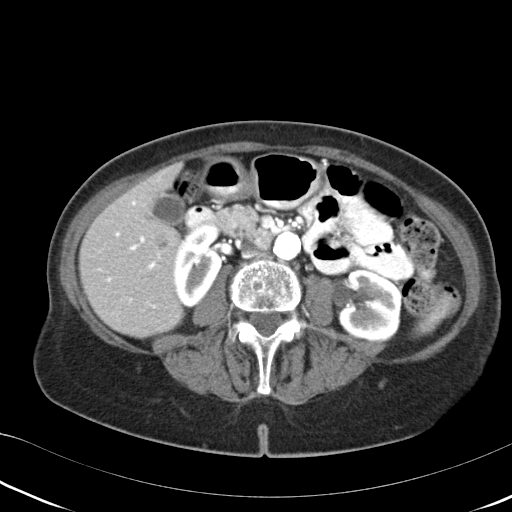 Computed tomography | Abdomen | 512x512

pancreas: (left=219, top=205, right=274, bottom=256)